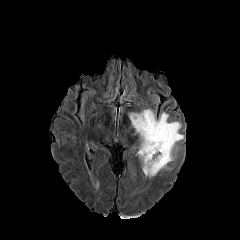
FLAIR MR.
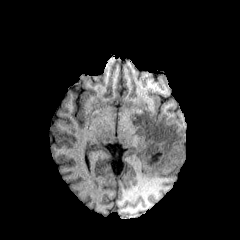
Same slice, T1-weighted MRI.
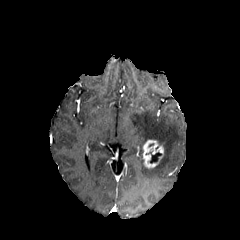
Post-contrast T1-weighted MR of the same slice.
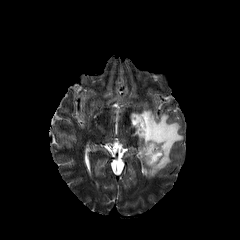
Same slice, T2-weighted MR.
Annotated regions:
• edema: bbox=[130, 109, 183, 177]
• non-enhancing tumor core: bbox=[150, 152, 162, 163]
• enhancing tumor: bbox=[141, 140, 164, 167]